CT image. Abdomen.
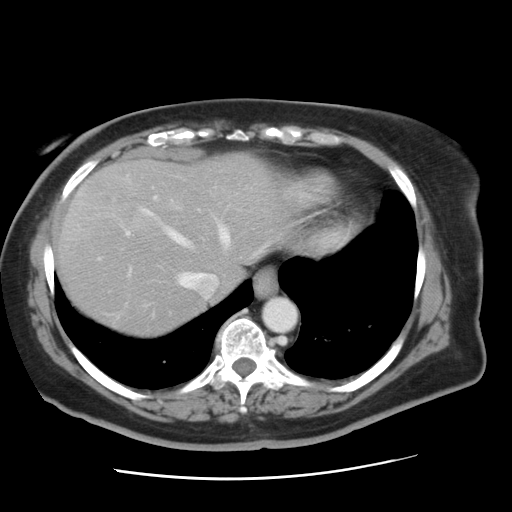
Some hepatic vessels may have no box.
{"hepatic_vessel": ["box(217, 222, 228, 245)", "box(128, 269, 130, 273)", "box(153, 196, 156, 199)", "box(141, 208, 150, 213)", "box(177, 272, 218, 297)", "box(125, 229, 129, 234)", "box(165, 227, 189, 245)"]}